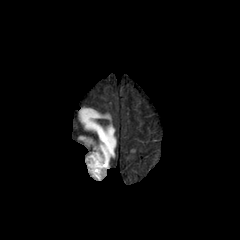
FLAIR MR image.
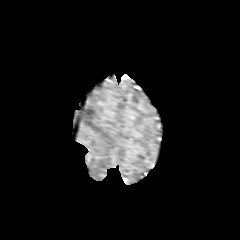
T1-weighted MR.
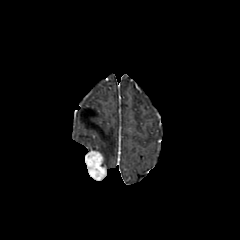
Post-contrast T1-weighted magnetic resonance.
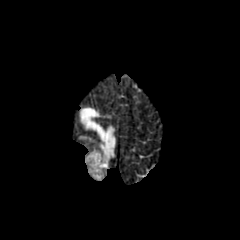
T2-weighted magnetic resonance.
240x240 px | Head
2 edema regions are bounded by (80, 108, 116, 167), (79, 136, 93, 143). The enhancing tumor is bounded by (85, 145, 107, 180).